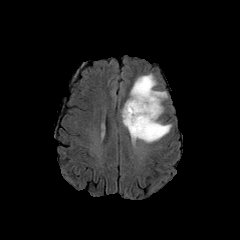
FLAIR MRI.
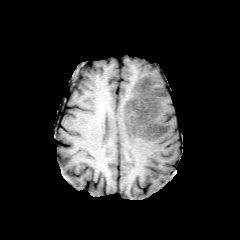
T1-weighted MR image.
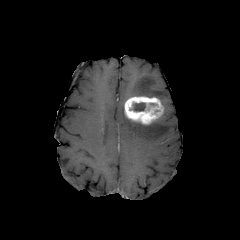
Post-contrast T1-weighted MRI.
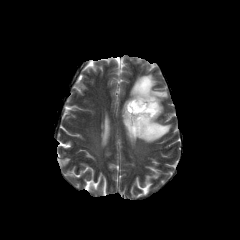
T2-weighted MRI of the same slice.
Brain. 240x240.
2 edema regions appear at box=[130, 74, 167, 103]; box=[122, 108, 171, 143]. The enhancing tumor is at box=[124, 95, 163, 124]. The non-enhancing tumor core is at box=[132, 103, 145, 111].